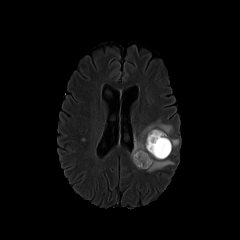
FLAIR MR image.
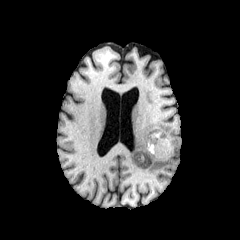
T1-weighted MR.
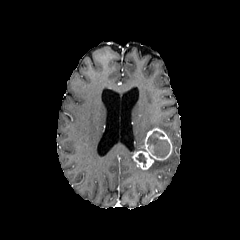
Same slice, post-contrast T1-weighted magnetic resonance.
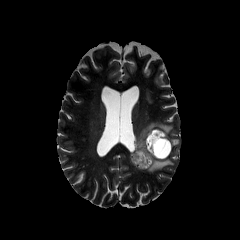
Same slice, T2-weighted MR image.
Brain. 240x240.
Findings:
- enhancing tumor: box=[131, 127, 172, 170]
- edema: box=[146, 159, 174, 171]; box=[133, 119, 178, 151]
- non-enhancing tumor core: box=[146, 131, 170, 158]